512x512 px | Slice index 398 | CT
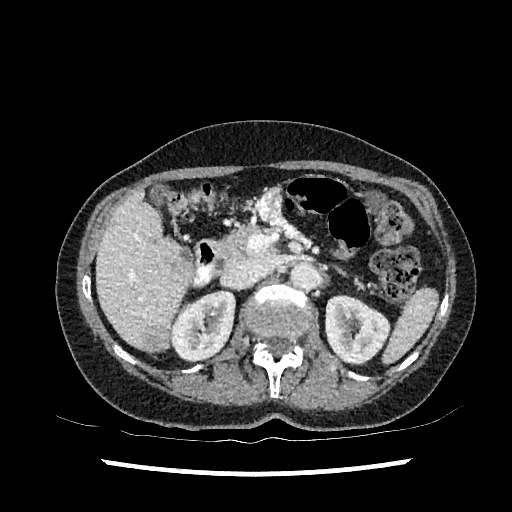 Liver = box(96, 190, 190, 349).
Kidney = box(326, 296, 388, 363); box(172, 292, 234, 360).
Liver lesion = box(143, 326, 168, 350); box(169, 261, 181, 272).